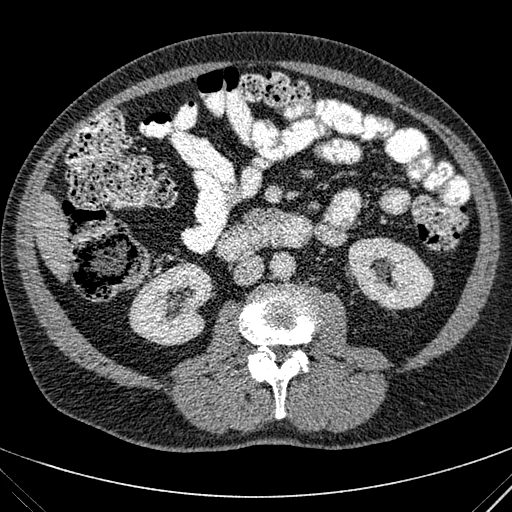
CT slice | Liver
kidney: (x1=129, y1=263, x2=211, y2=345), (x1=348, y1=238, x2=433, y2=308) | liver: (x1=36, y1=192, x2=67, y2=281)